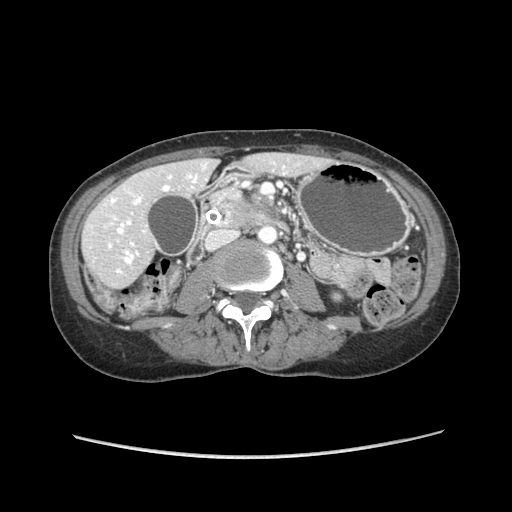 CT slice
Segmented structures:
* pancreas: box(208, 188, 279, 227)
* pancreatic tumor: box(225, 198, 262, 226)